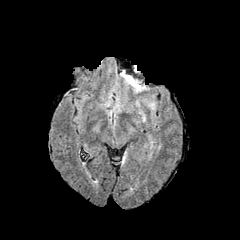
FLAIR magnetic resonance.
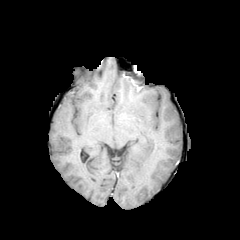
T1-weighted magnetic resonance of the same slice.
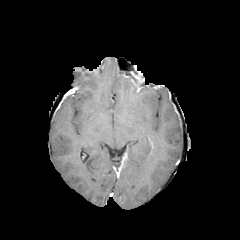
Post-contrast T1-weighted magnetic resonance of the same slice.
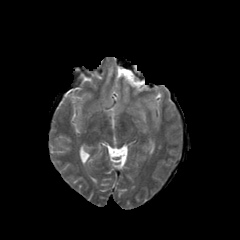
Same slice, T2-weighted MR image.
Brain
Annotated regions:
* edema: rect(120, 71, 146, 92); rect(148, 102, 155, 109)